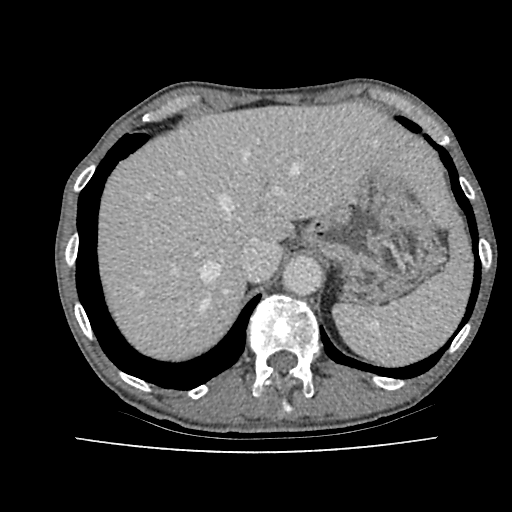
Computed tomography
liver:
  - box=[96, 104, 450, 360]